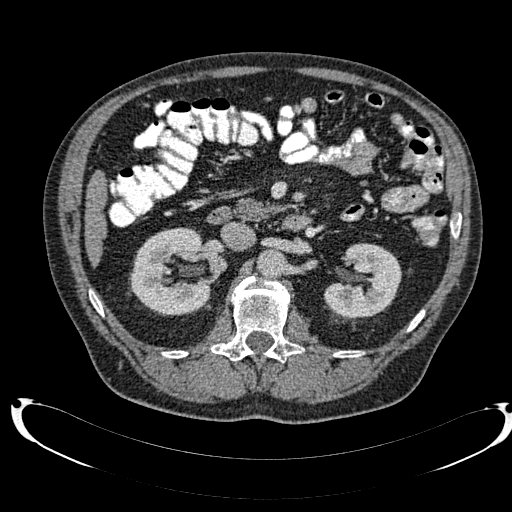
Image size 512x512; CT scan slice; Liver
<segmentation>
  <liver><bbox>84, 170, 105, 264</bbox></liver>
  <kidney><bbox>130, 228, 226, 315</bbox>, <bbox>324, 243, 401, 318</bbox></kidney>
</segmentation>